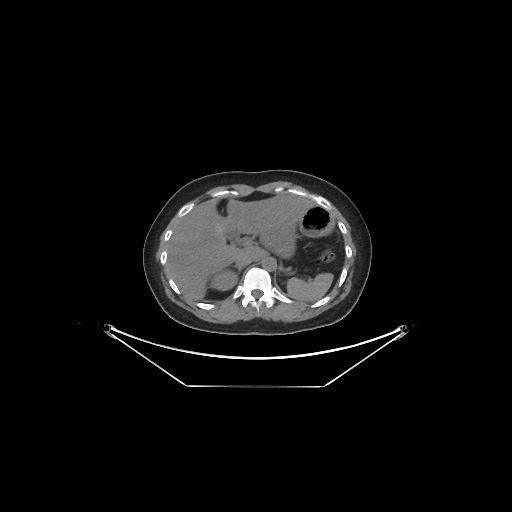 CT image | Liver

- kidney: bbox(213, 271, 237, 289)
- liver: bbox(331, 215, 342, 228); bbox(164, 194, 316, 298)